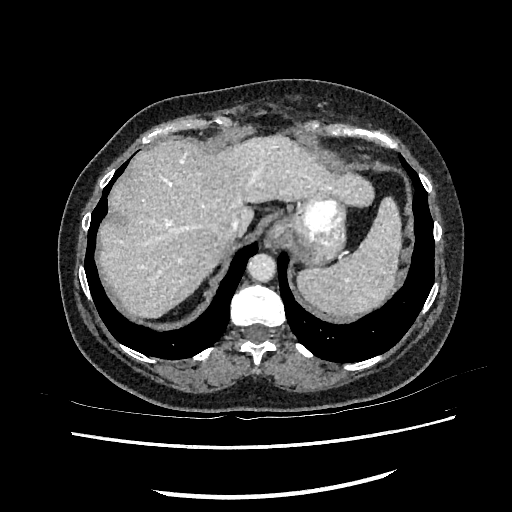

Liver. CT slice.
<segmentation>
  <liver>left=99, top=137, right=373, bottom=317</liver>
</segmentation>